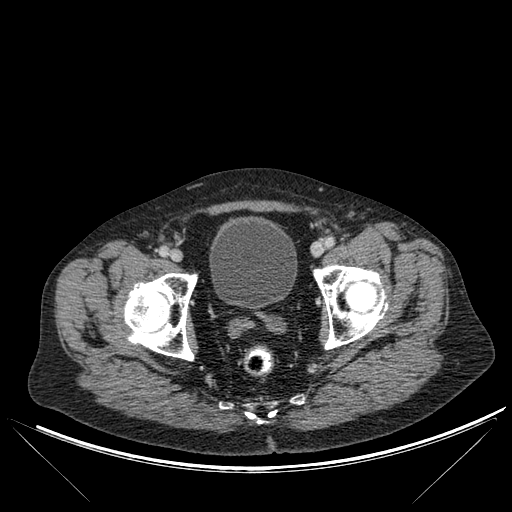

512x512 | Computed tomography
The urinary bladder lies within region(209, 216, 297, 307). 4 bone regions are located at region(314, 265, 387, 349); region(245, 404, 263, 423); region(122, 273, 196, 360); region(267, 403, 276, 417).